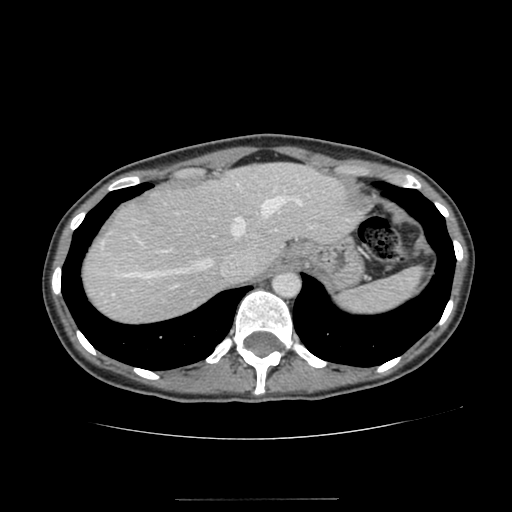 512x512; CT scan slice

Liver — 83, 163, 362, 325.